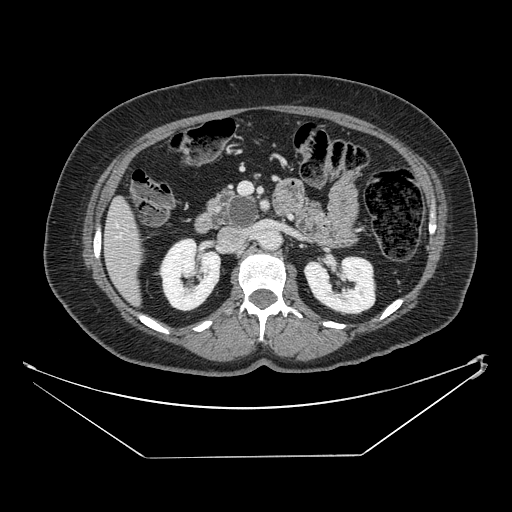

CT. Pancreas at l=206, t=187, r=260, b=230.
Pancreatic tumor at l=229, t=197, r=257, b=227.